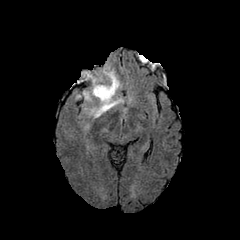
FLAIR MRI.
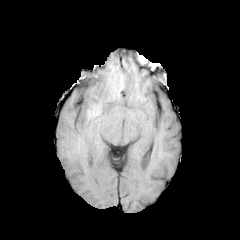
Same slice, T1-weighted MRI.
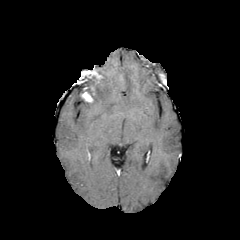
Post-contrast T1-weighted magnetic resonance.
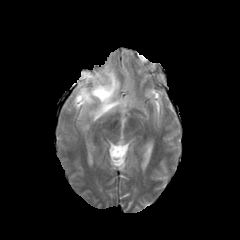
T2-weighted MR.
Head
The edema appears at <box>88,68,124,120</box>. 2 enhancing tumor regions appear at <box>77,70,106,83</box>, <box>81,88,93,103</box>.